FLAIR MRI.
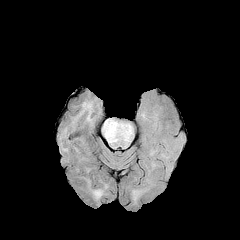
T1-weighted MRI.
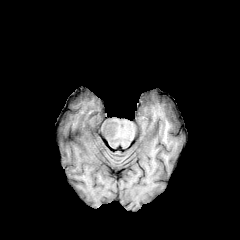
Post-contrast T1-weighted MR.
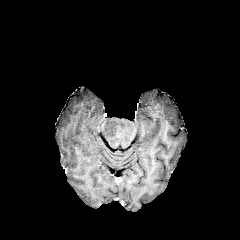
T2-weighted MR.
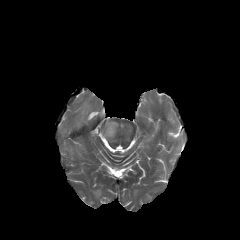
Brain
Annotated regions:
* edema: bbox=[86, 180, 106, 201]; bbox=[75, 100, 92, 121]